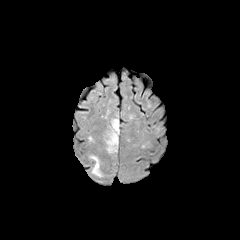
FLAIR MR image.
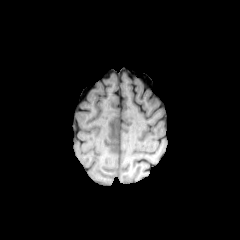
Same slice, T1-weighted magnetic resonance.
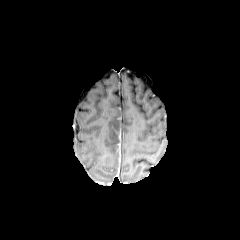
Post-contrast T1-weighted MRI.
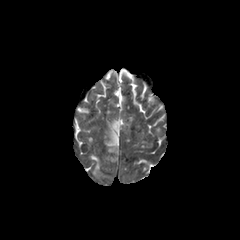
Same slice, T2-weighted MRI.
Image size 240x240; Head
2 edema regions appear at rect(105, 119, 119, 152); rect(90, 155, 101, 176).